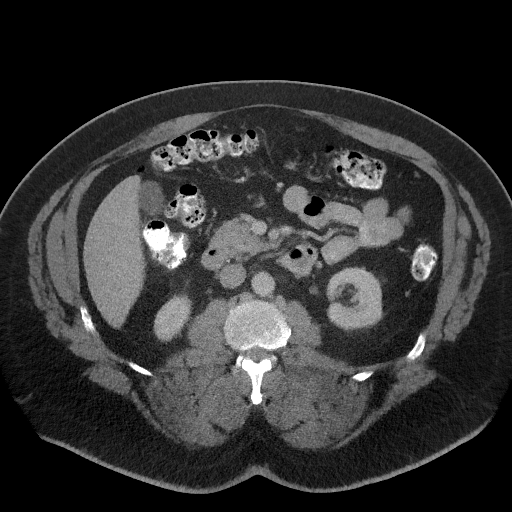 Abdomen, CT slice

<segmentation>
  <pancreas><bbox>212, 220, 265, 253</bbox></pancreas>
</segmentation>